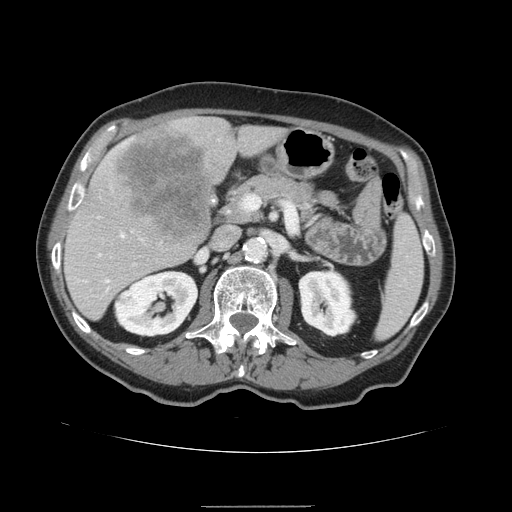

CT slice; Abdomen
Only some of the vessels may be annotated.
liver tumor: <bbox>114, 125, 212, 242</bbox> | hepatic vessel: <bbox>121, 233, 124, 236</bbox>, <bbox>245, 196, 254, 209</bbox>